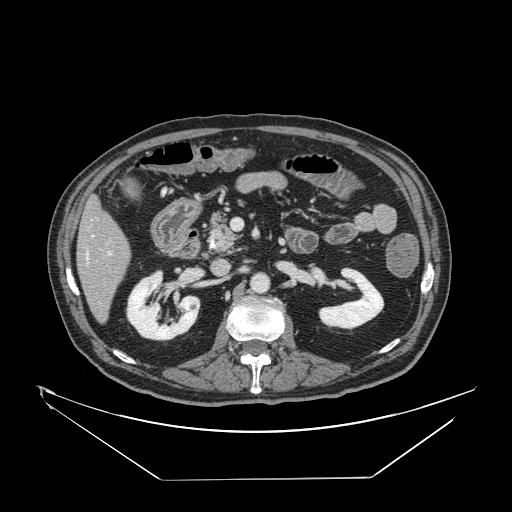 CT scan slice | Abdomen | Image size 512x512
- pancreas: <bbox>203, 209, 243, 256</bbox>
- pancreatic tumor: <bbox>210, 231, 233, 250</bbox>